240x240.
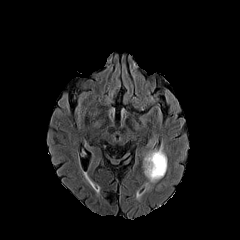
FLAIR magnetic resonance.
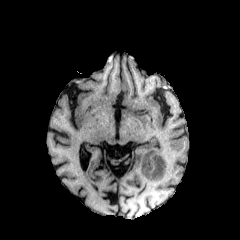
T1-weighted MR image of the same slice.
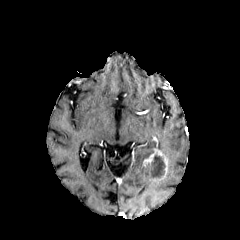
Post-contrast T1-weighted MR image.
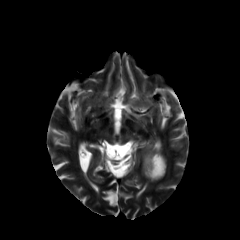
T2-weighted magnetic resonance.
The edema is bounded by bbox(146, 172, 165, 182). 2 enhancing tumor regions appear at bbox(142, 151, 154, 176); bbox(162, 157, 168, 171). The non-enhancing tumor core is located at bbox(147, 155, 164, 178).